Computed tomography. Field of view 403 mm wide, 5.00 mm slice spacing. Abdomen. Slice index 25. 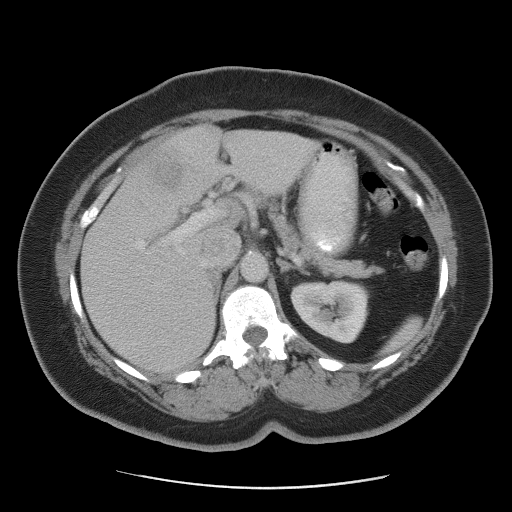
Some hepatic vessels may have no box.
Hepatic vessel: bounding box {"x1": 164, "y1": 207, "x2": 216, "y2": 243}, {"x1": 135, "y1": 240, "x2": 145, "y2": 248}.
Liver tumor: bounding box {"x1": 148, "y1": 145, "x2": 181, "y2": 189}.